MR image, 36x46 px, Slice 12/43, Medial temporal lobe 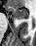
* anterior hippocampus: 6 6 29 19